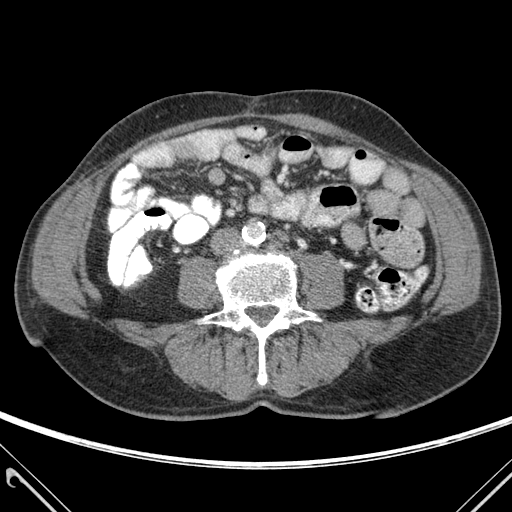 CT image | 512x512 px
Bone: rect(203, 250, 319, 384).